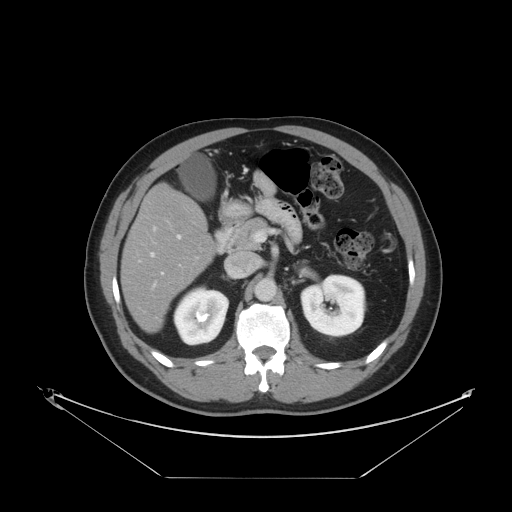
CT scan slice. 512x512 px. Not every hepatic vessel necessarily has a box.
Segmented structures:
* hepatic vessel: x1=152, y1=284, x2=155, y2=287; x1=177, y1=235, x2=180, y2=238; x1=153, y1=227, x2=155, y2=230; x1=161, y1=272, x2=163, y2=274; x1=151, y1=253, x2=154, y2=256